Slice 325 of 605. CT image. Field of view 434x434 mm. 512x512.

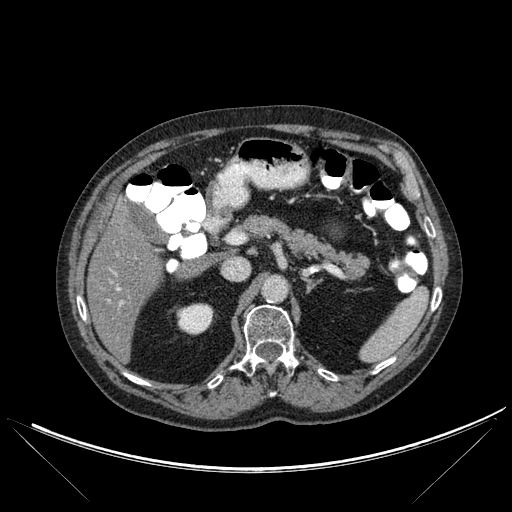

<segmentation>
  <kidney>177 304 212 333</kidney>
  <bone>77 296 86 319, 231 305 298 372, 124 373 149 385, 208 375 222 387, 431 287 441 310, 373 357 395 373, 318 369 337 380, 426 225 434 236</bone>
  <liver>182 258 210 274, 88 205 160 363</liver>
</segmentation>